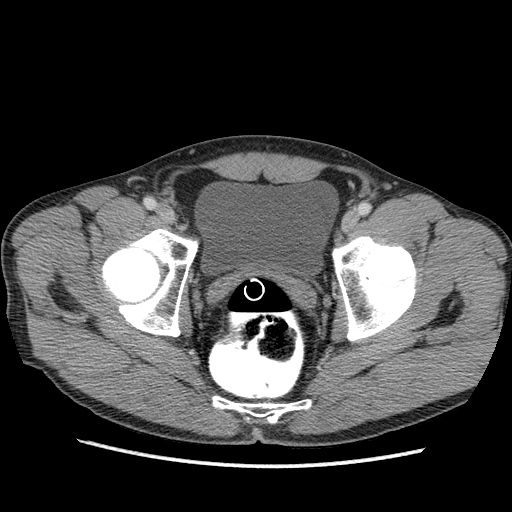
Lower abdomen, CT slice
The urinary bladder is at (195,180,338,277).